Image size 512x512, Field of view 370 mm wide, 5.00 mm slice spacing, Computed tomography
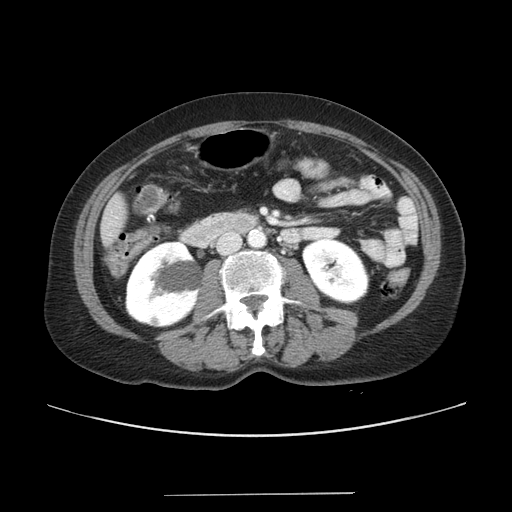 colon_tumor:
  - rect(123, 230, 151, 260)